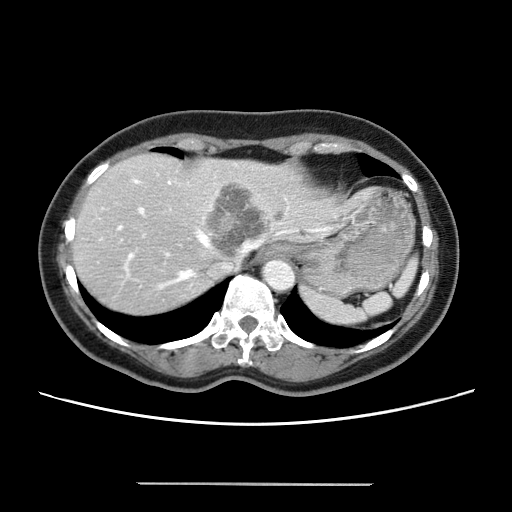

CT. 512x512 px.
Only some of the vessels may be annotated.
Liver tumor = x1=209 y1=186 x2=264 y2=256.
Hepatic vessel = x1=129 y1=254 x2=131 y2=257, x1=198 y1=233 x2=208 y2=245, x1=135 y1=181 x2=136 y2=182, x1=178 y1=271 x2=191 y2=279, x1=244 y1=242 x2=257 y2=249, x1=139 y1=208 x2=142 y2=212.